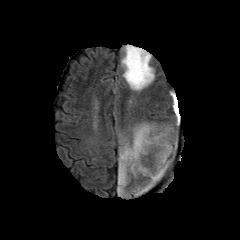
FLAIR MRI.
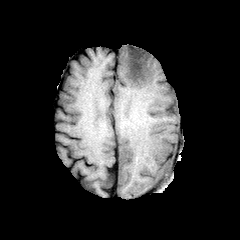
Same slice, T1-weighted magnetic resonance.
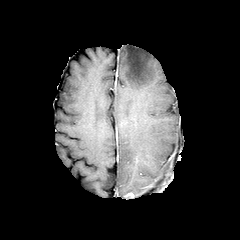
Post-contrast T1-weighted magnetic resonance.
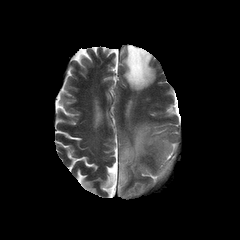
T2-weighted MR of the same slice.
Brain.
edema: rect(118, 126, 149, 190); rect(121, 46, 154, 91); rect(149, 142, 174, 183) | non-enhancing tumor core: rect(127, 47, 145, 82)